CT scan slice; Slice index 41 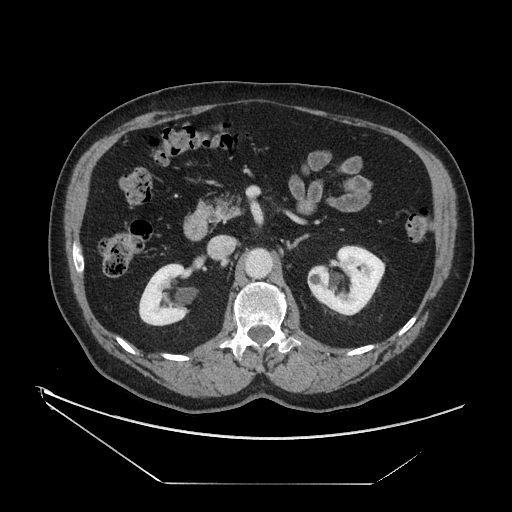

Pancreas — [208,191,242,211].